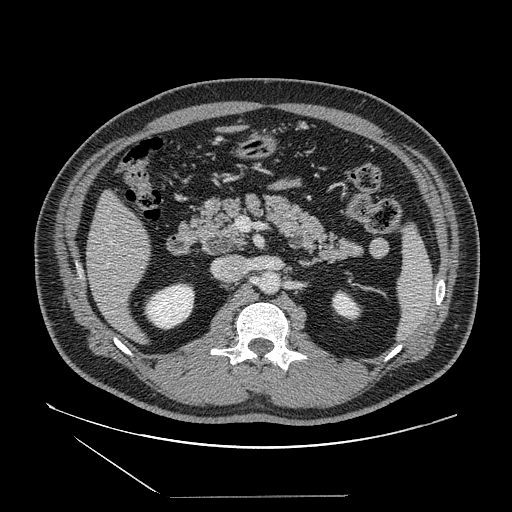
CT scan slice
* pancreatic tumor: <box>206,236,235,254</box>
* pancreas: <box>191,193,363,263</box>